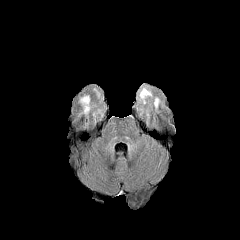
FLAIR MR.
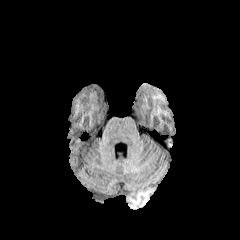
T1-weighted magnetic resonance.
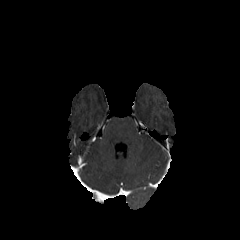
Post-contrast T1-weighted MR image.
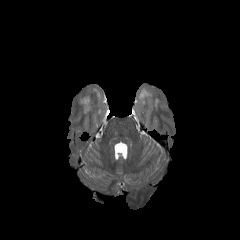
Same slice, T2-weighted magnetic resonance.
Head
• edema: <bbox>80, 97, 90, 117</bbox>, <bbox>139, 89, 150, 99</bbox>